MRI slice | Hippocampus
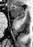

- anterior hippocampus: box=[9, 5, 24, 19]